Image size 512x512, Computed tomography, Image width 358 mm, Slice index 533
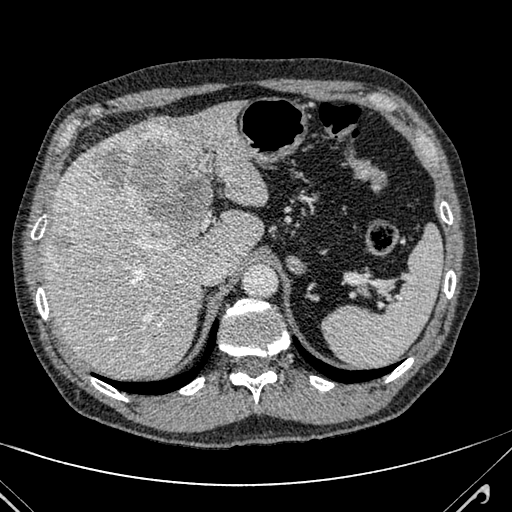
Annotated regions:
• liver lesion: x1=53, y1=238, x2=69, y2=248; x1=96, y1=140, x2=217, y2=234
• liver: x1=46, y1=102, x2=264, y2=376